Image size 240x240
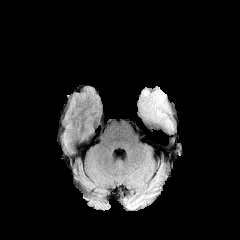
FLAIR MR image.
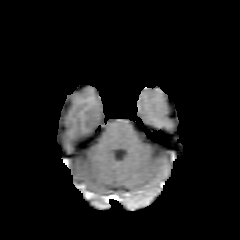
T1-weighted MRI of the same slice.
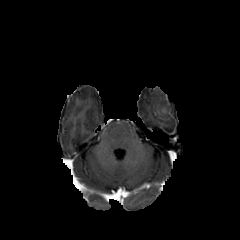
Post-contrast T1-weighted MR image.
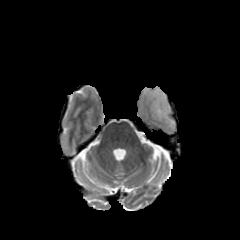
T2-weighted magnetic resonance.
Edema: bounding box 153:92:168:117.